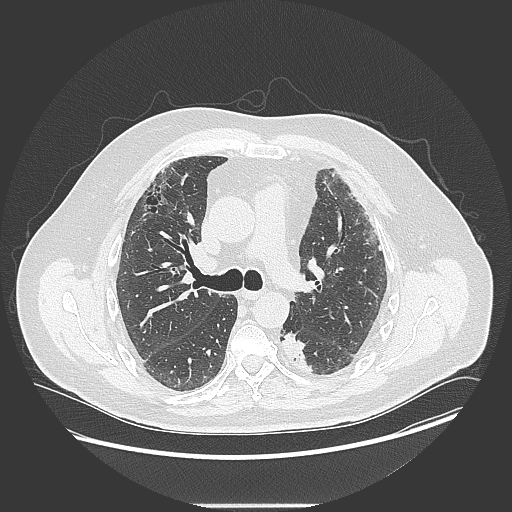
CT. 512x512. {"lung_tumor": ["[279,326,313,373]"]}